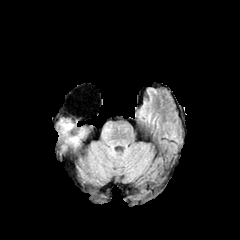
FLAIR MRI.
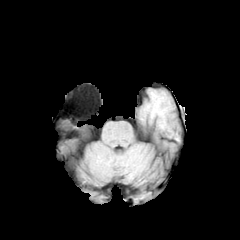
T1-weighted MRI.
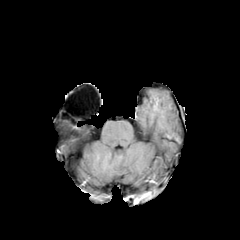
Post-contrast T1-weighted magnetic resonance.
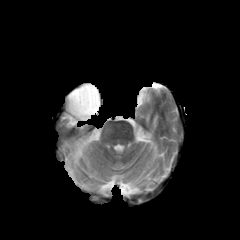
T2-weighted MR of the same slice.
Head
The edema is bounded by box(71, 136, 79, 145).